FLAIR MR image.
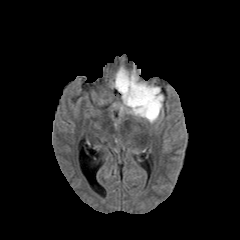
T1-weighted magnetic resonance.
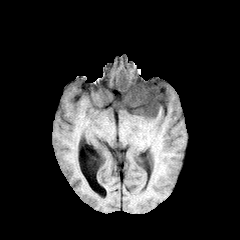
Post-contrast T1-weighted magnetic resonance.
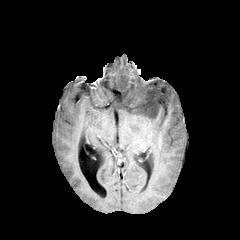
T2-weighted MR image.
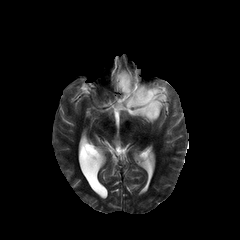
Head.
The edema is bounded by {"x1": 112, "y1": 65, "x2": 166, "y2": 123}. The non-enhancing tumor core is located at {"x1": 140, "y1": 90, "x2": 157, "y2": 115}.